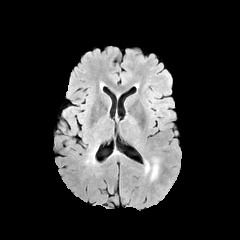
FLAIR MR.
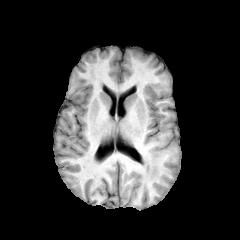
T1-weighted MRI.
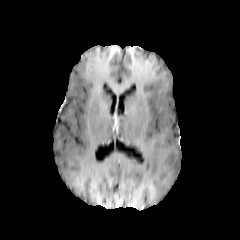
Post-contrast T1-weighted magnetic resonance.
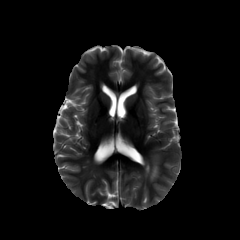
T2-weighted MR image.
Head, 240x240
The edema appears at 144,158,158,180.